Computed tomography; Liver
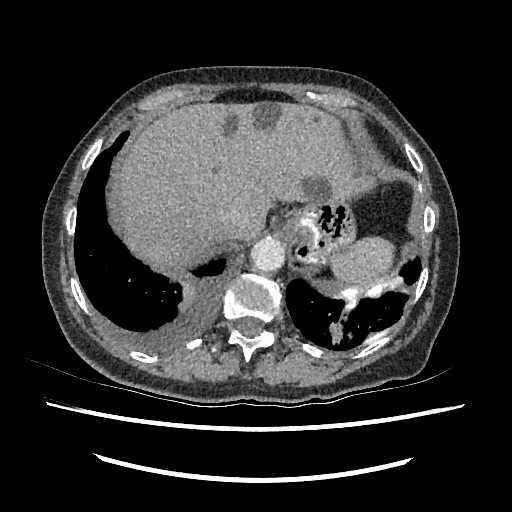

{
  "hepatic_lesion": [
    "<box>302,176,332,202</box>",
    "<box>252,104,280,128</box>",
    "<box>222,111,236,134</box>"
  ],
  "liver": [
    "<box>119,104,355,267</box>"
  ]
}